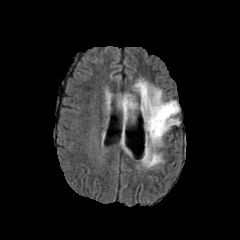
FLAIR MR.
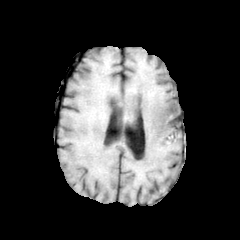
T1-weighted MR image of the same slice.
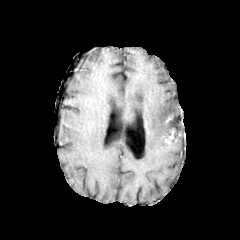
Post-contrast T1-weighted MR image.
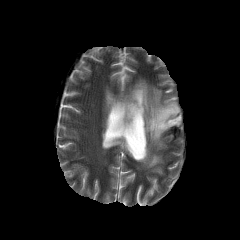
Same slice, T2-weighted magnetic resonance.
The edema is at (118,80,180,169). The non-enhancing tumor core lies within (164,106,175,117).